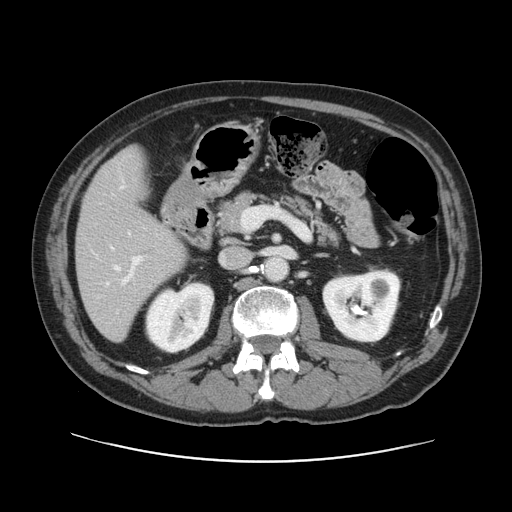
Image size 512x512, Liver, CT

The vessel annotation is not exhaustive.
hepatic vessel: box=[114, 266, 120, 270]; box=[121, 186, 123, 188]; box=[110, 246, 112, 248]; box=[121, 257, 140, 284]; box=[106, 283, 108, 284]